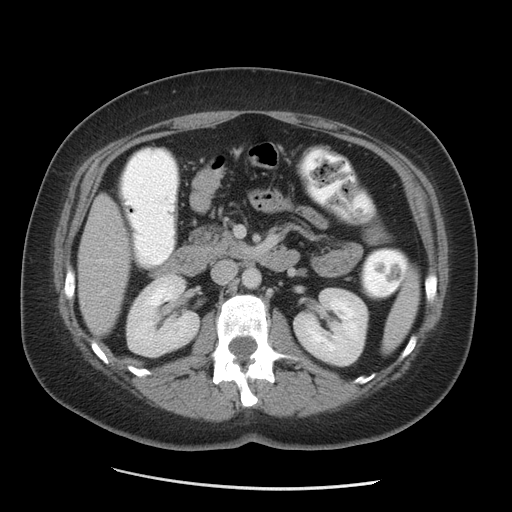

CT. Liver.

{
  "liver": [
    "left=79, top=195, right=130, bottom=334"
  ],
  "kidney": [
    "left=294, top=289, right=366, bottom=365",
    "left=127, top=275, right=198, bottom=356"
  ]
}